Field of view 700x700 mm | 512x512 | CT image 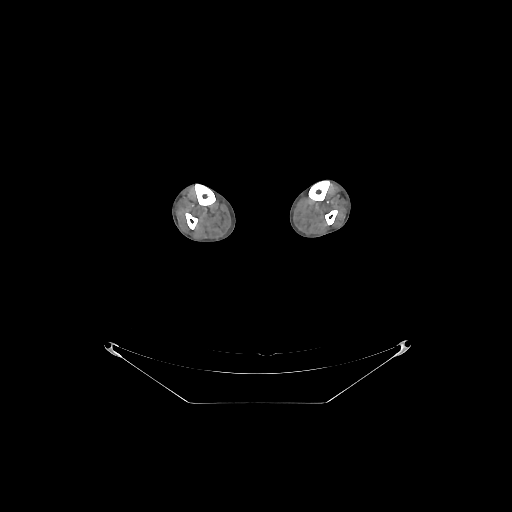

4 bone regions are bounded by region(185, 213, 197, 229); region(195, 184, 215, 205); region(309, 181, 329, 200); region(325, 210, 337, 224).